FLAIR MR.
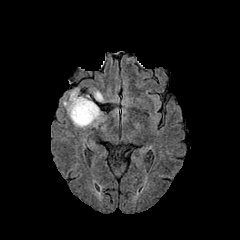
T1-weighted MR image.
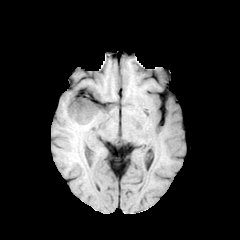
Post-contrast T1-weighted MR image.
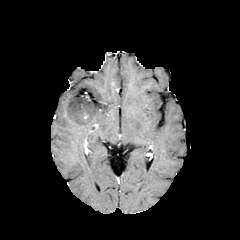
T2-weighted MR image.
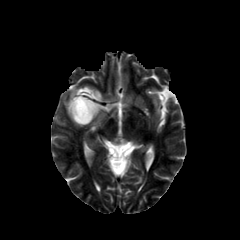
Brain
2 edema regions are located at region(63, 89, 101, 126); region(93, 89, 103, 101).